Head | Image width 240 mm
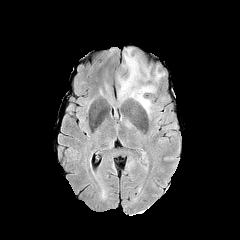
FLAIR MR.
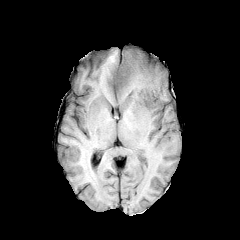
T1-weighted MR of the same slice.
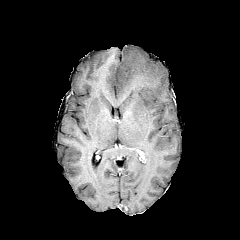
Post-contrast T1-weighted magnetic resonance.
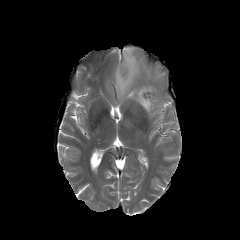
Same slice, T2-weighted MRI.
edema:
  - x1=117 y1=49 x2=161 y2=117